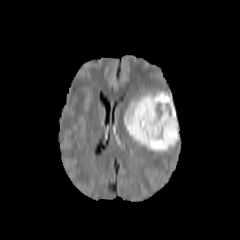
FLAIR MR image.
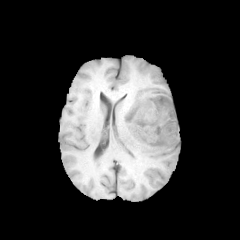
T1-weighted MRI.
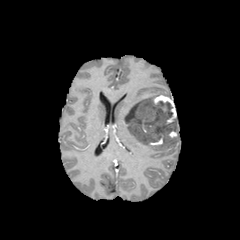
Post-contrast T1-weighted MR of the same slice.
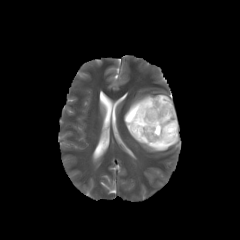
T2-weighted MR.
240x240
<segmentation>
  <non-enhancing_tumor_core>125,98,178,148</non-enhancing_tumor_core>
  <enhancing_tumor>153,94,176,124; 168,128,179,138; 150,136,163,145</enhancing_tumor>
  <edema>145,147,167,151; 126,88,172,115</edema>
</segmentation>